FLAIR MRI.
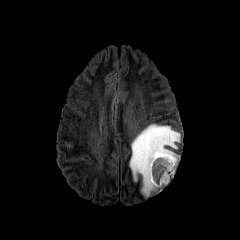
T1-weighted MR image.
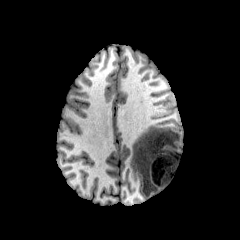
Post-contrast T1-weighted MRI.
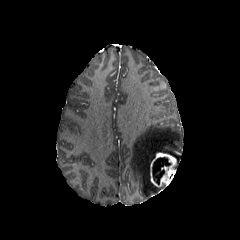
T2-weighted MR.
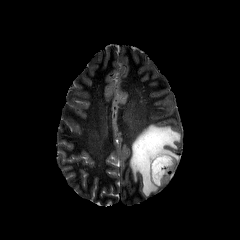
Head
{"non-enhancing_tumor_core": ["left=152, top=157, right=170, bottom=185"], "edema": ["left=129, top=124, right=179, bottom=196"], "enhancing_tumor": ["left=150, top=152, right=176, bottom=186"]}